Slice 126/155
FLAIR MRI.
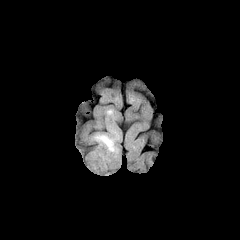
T1-weighted MRI.
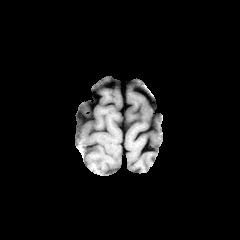
Post-contrast T1-weighted MR.
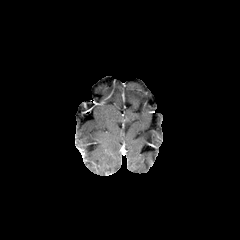
T2-weighted MR image.
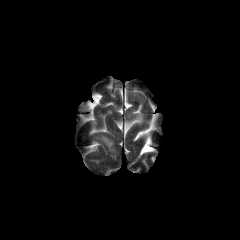
Annotated regions:
* edema: left=95, top=135, right=113, bottom=150